512x512 | CT
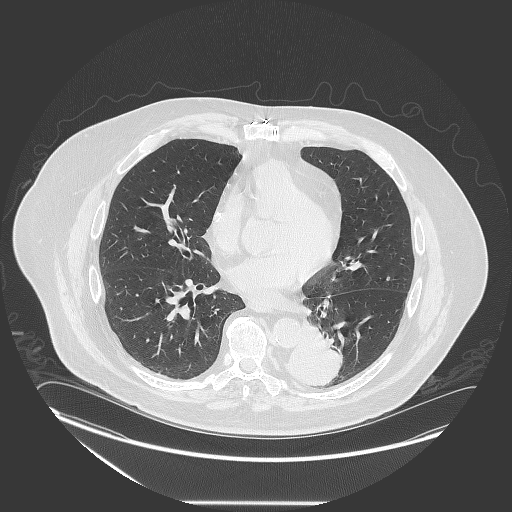
lung tumor: [287, 317, 346, 390]